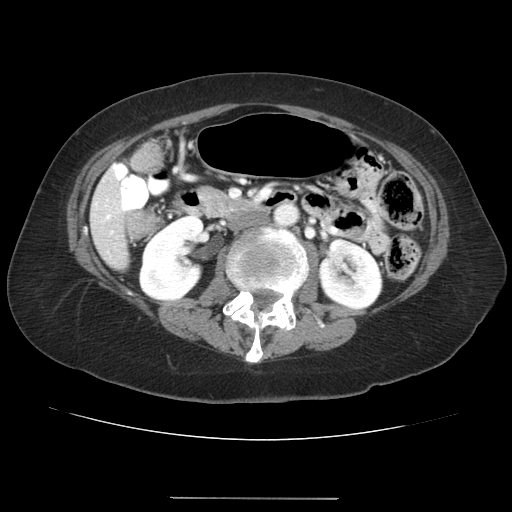

512x512, CT image

Findings:
- colon tumor: <box>130,142,162,172</box>, <box>127,209,159,239</box>